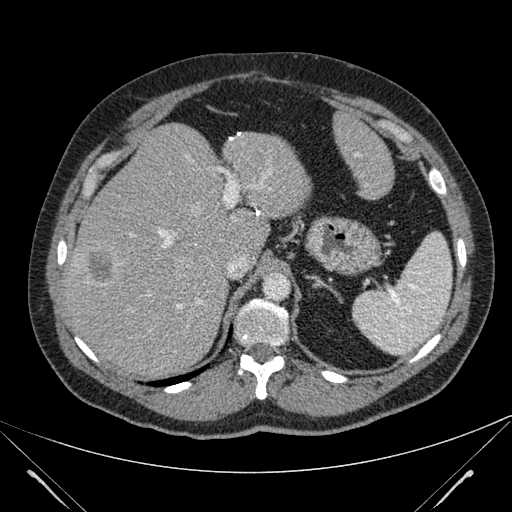

CT scan slice.
liver lesion: {"x1": 86, "y1": 248, "x2": 114, "y2": 282} | liver: {"x1": 56, "y1": 123, "x2": 310, "y2": 380}, {"x1": 333, "y1": 111, "x2": 393, "y2": 199}